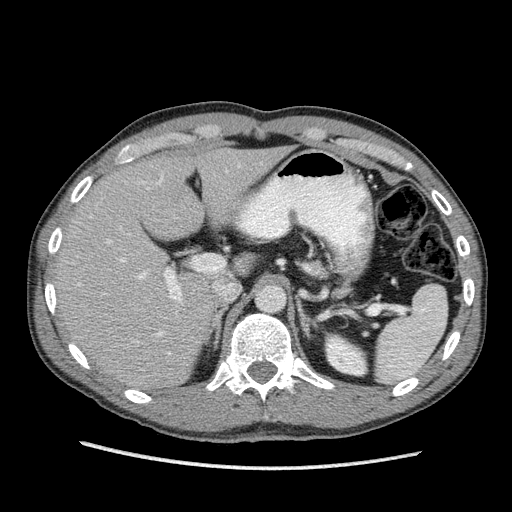

CT slice, Liver

Liver = rect(50, 145, 294, 391).
Kidney = rect(326, 337, 365, 374).